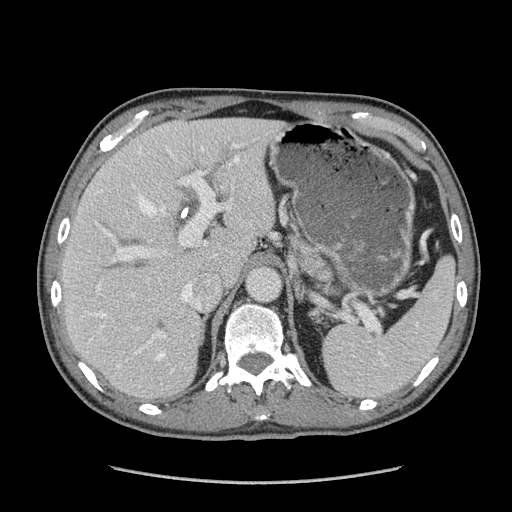
Computed tomography
Pancreas at x1=297, y1=238, x2=334, y2=280.